CT slice | Slice 345/466 | 512x512
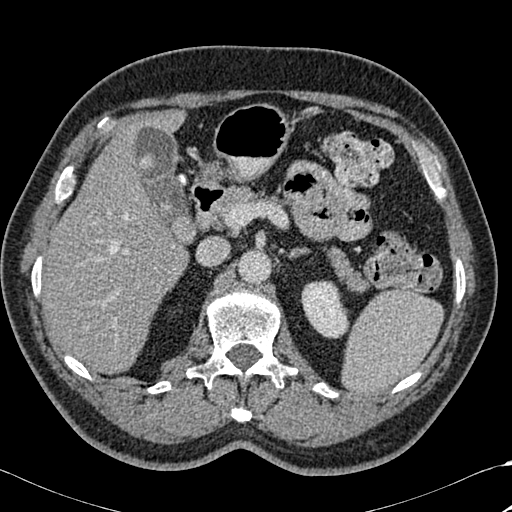

Annotated regions:
- kidney: region(302, 282, 346, 337)
- bone: region(232, 408, 250, 420); region(393, 372, 419, 392); region(55, 166, 72, 201); region(313, 383, 337, 397); region(431, 178, 445, 197); region(188, 287, 296, 388); region(148, 381, 170, 393); region(65, 356, 90, 378); region(32, 258, 41, 294); region(456, 260, 465, 301)
- liver: region(149, 111, 183, 134); region(40, 123, 187, 373)